Slice 103/155, Head, Image size 240x240
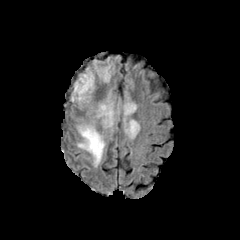
FLAIR MR image.
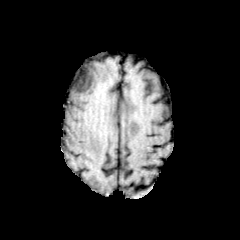
Same slice, T1-weighted MR.
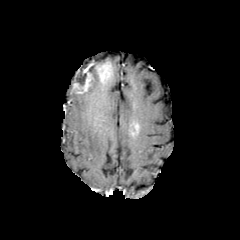
Same slice, post-contrast T1-weighted MR image.
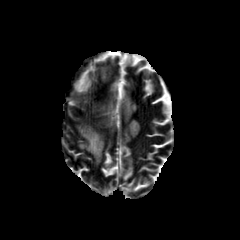
T2-weighted MRI of the same slice.
non-enhancing tumor core: box=[74, 71, 86, 88] | enhancing tumor: box=[77, 68, 92, 93] | edema: box=[77, 125, 104, 166]; box=[125, 120, 135, 137]; box=[74, 68, 94, 102]; box=[124, 103, 136, 117]; box=[101, 104, 120, 123]